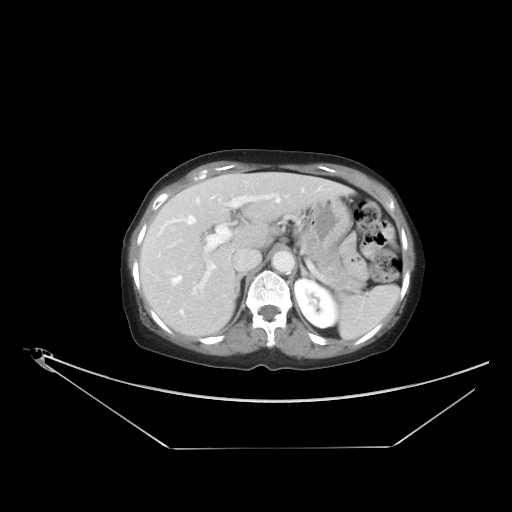

CT; Abdomen; 512x512
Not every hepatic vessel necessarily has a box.
Hepatic vessel at 172,275,181,282; 192,230,219,295; 230,193,274,206; 277,199,279,202.